FLAIR MR image.
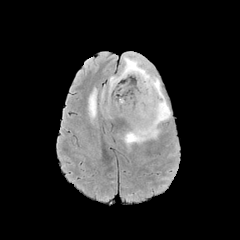
T1-weighted MRI.
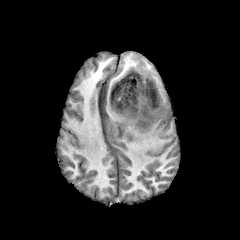
Post-contrast T1-weighted MR image.
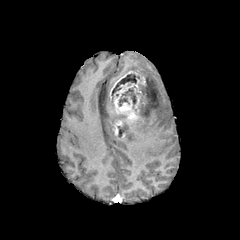
T2-weighted magnetic resonance.
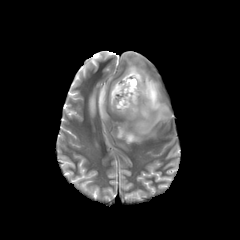
Head | 240x240
Enhancing tumor: bounding box box(114, 83, 136, 123); box(113, 120, 122, 135).
Edema: bounding box box(89, 88, 97, 118); box(109, 52, 170, 144).
Non-enhancing tumor core: bounding box box(117, 115, 127, 137); box(111, 71, 147, 112).